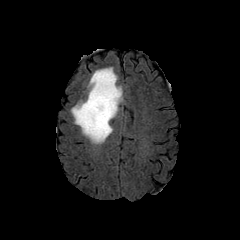
FLAIR MR image.
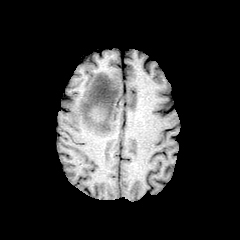
T1-weighted MR image.
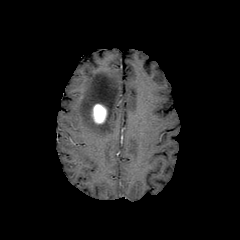
Same slice, post-contrast T1-weighted MRI.
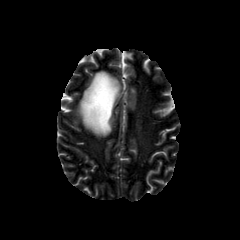
T2-weighted magnetic resonance of the same slice.
Head; Image size 240x240
The edema is at x1=69 y1=67 x2=123 y2=143. The enhancing tumor lies within x1=91 y1=103 x2=107 y2=123.